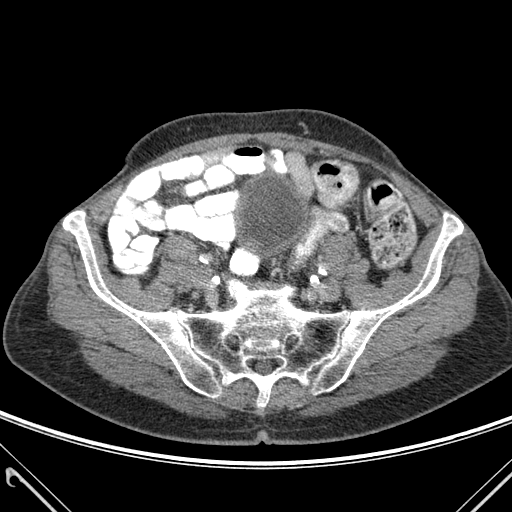

512x512. CT.
bone:
  - 63:211:463:406